Lung, Computed tomography, 512x512, Image width 400 mm, Slice index 175

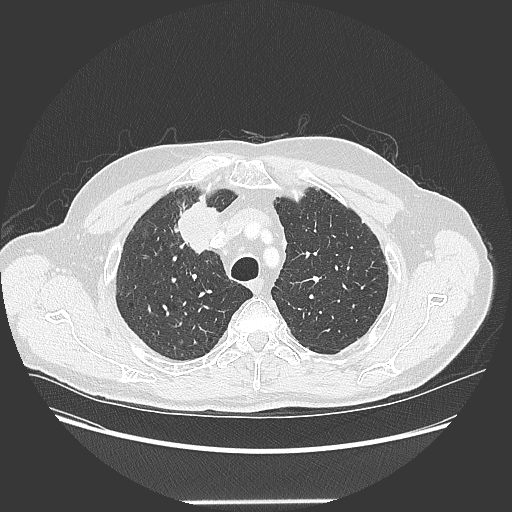 lung tumor: rect(174, 192, 221, 253)